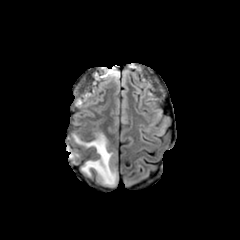
FLAIR MRI.
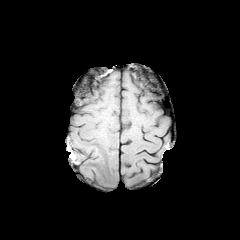
Same slice, T1-weighted magnetic resonance.
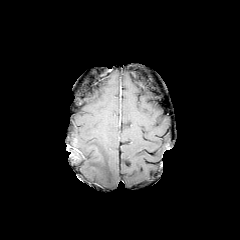
Post-contrast T1-weighted MR image of the same slice.
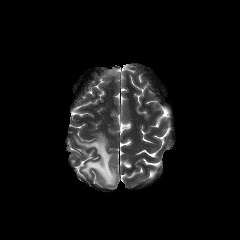
Same slice, T2-weighted MRI.
240x240 px
2 edema regions appear at 108:70:117:78, 74:133:117:186.